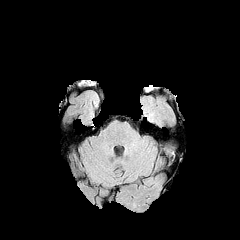
FLAIR MRI.
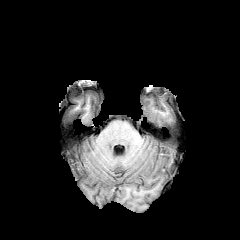
T1-weighted MR.
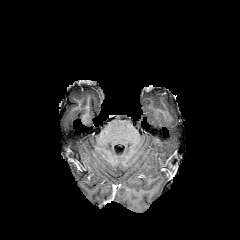
Post-contrast T1-weighted MR image of the same slice.
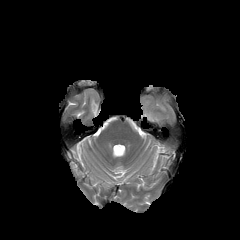
Same slice, T2-weighted MR.
240x240
The edema is bounded by l=144, t=113, r=153, b=121.